CT
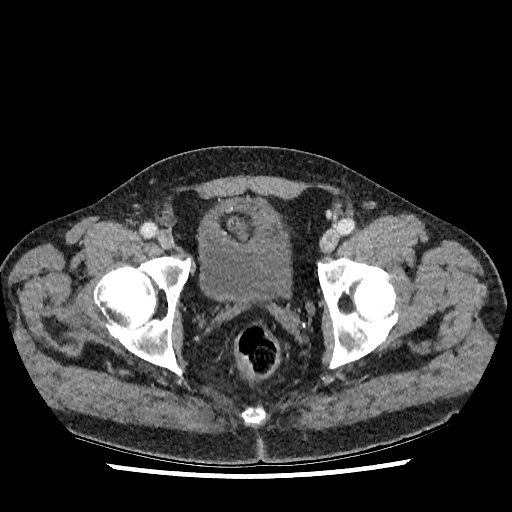 Segmented structures:
* urinary bladder: 199, 199, 291, 309